512x512 px. Chest. Slice 159/277. CT scan slice.
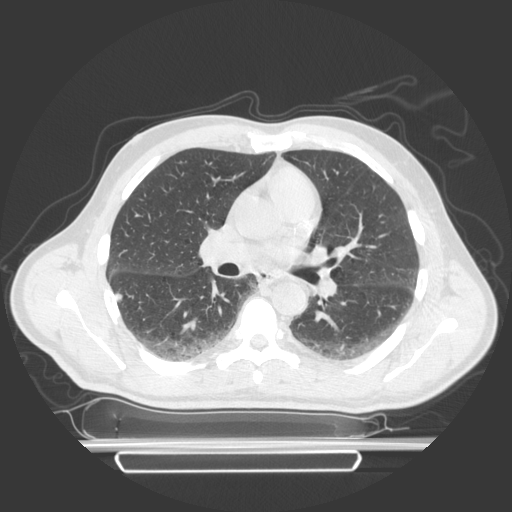

Findings:
* lung tumor: <box>115,293,122,301</box>